FLAIR MR image.
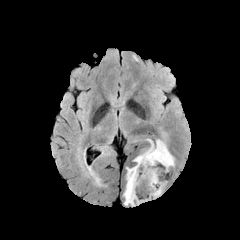
T1-weighted MRI.
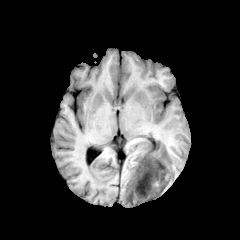
Post-contrast T1-weighted MR.
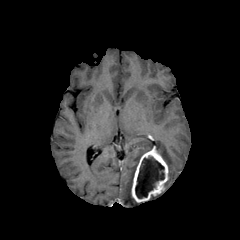
T2-weighted MR image.
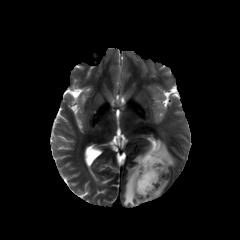
Brain.
non-enhancing_tumor_core:
  - (135, 157, 164, 198)
enhancing_tumor:
  - (131, 146, 168, 202)
edema:
  - (123, 139, 153, 206)
  - (155, 139, 175, 168)